Image width 434 mm; Slice 369 of 605; CT 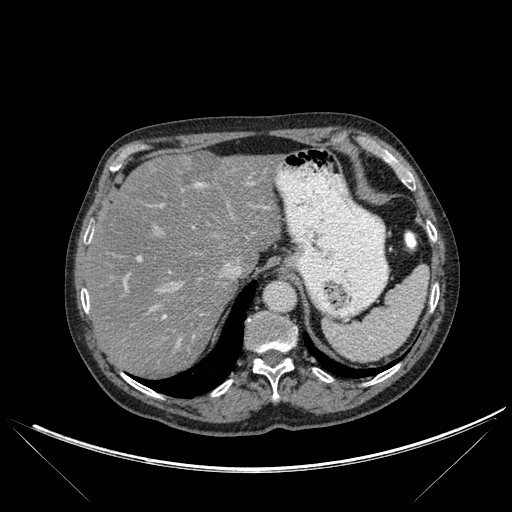 Lung = box=[133, 280, 256, 397]; box=[303, 334, 398, 377].
Liver = box=[87, 151, 281, 379].
Focal liver lesion = box=[183, 152, 220, 181].
Bone = box=[427, 221, 436, 240]; box=[211, 380, 232, 396]; box=[430, 284, 439, 310]; box=[253, 358, 293, 401]; box=[81, 289, 89, 312]; box=[245, 312, 297, 352]; box=[84, 229, 92, 243]; box=[368, 364, 399, 384]; box=[121, 373, 160, 397]; box=[383, 152, 415, 189]; box=[312, 368, 332, 382].